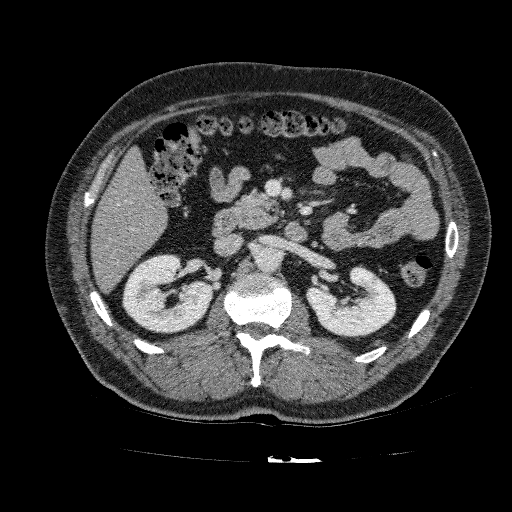

Liver, CT

{"kidney": ["(left=123, top=255, right=214, bottom=332)", "(left=307, top=268, right=395, bottom=335)"], "liver": ["(left=91, top=147, right=167, bottom=291)"]}